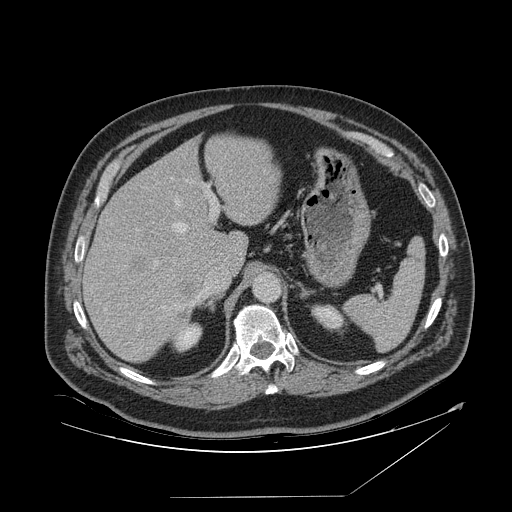 Computed tomography
Spleen: 344,238,425,350.